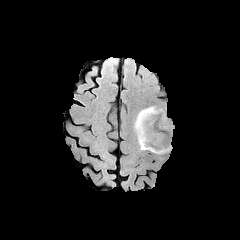
FLAIR magnetic resonance.
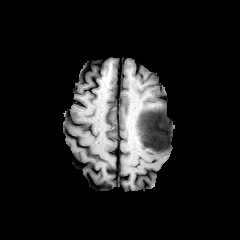
T1-weighted MRI of the same slice.
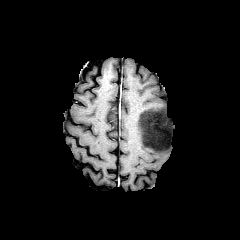
Same slice, post-contrast T1-weighted magnetic resonance.
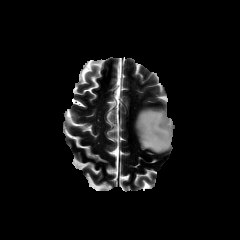
T2-weighted MR of the same slice.
Brain.
Annotated regions:
* edema: <box>138,106,171,153</box>
* non-enhancing tumor core: <box>136,110,145,142</box>